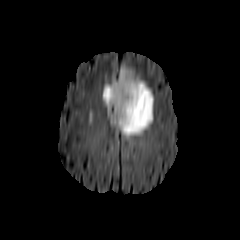
FLAIR MRI.
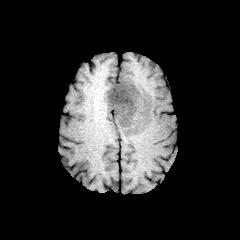
T1-weighted MR of the same slice.
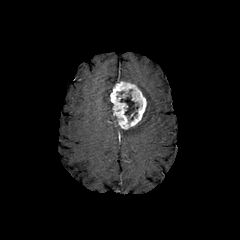
Post-contrast T1-weighted MR image.
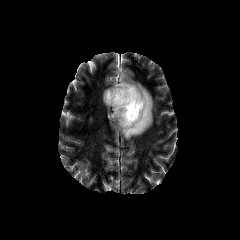
T2-weighted MR of the same slice.
Non-enhancing tumor core: bounding box 120 96 139 120.
Edema: bounding box 102 84 112 109, 118 68 154 139.
Enhancing tumor: bounding box 109 79 146 129.